240x240 px. Head. Field of view 240x240 mm.
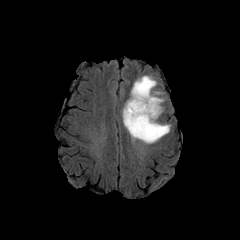
FLAIR magnetic resonance.
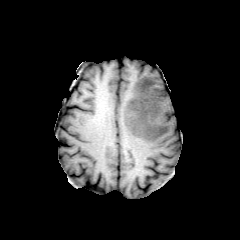
Same slice, T1-weighted MR.
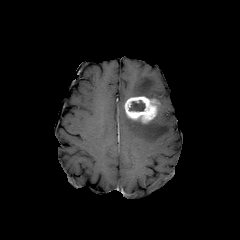
Post-contrast T1-weighted MR image.
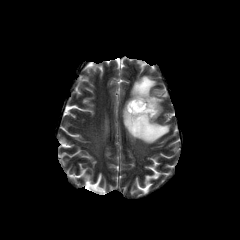
T2-weighted MR.
{"enhancing_tumor": ["[x1=124, y1=95, x2=160, y2=124]"], "edema": ["[x1=131, y1=75, x2=163, y2=102]", "[x1=122, y1=106, x2=170, y2=144]"], "non-enhancing_tumor_core": ["[x1=129, y1=100, x2=144, y2=110]"]}